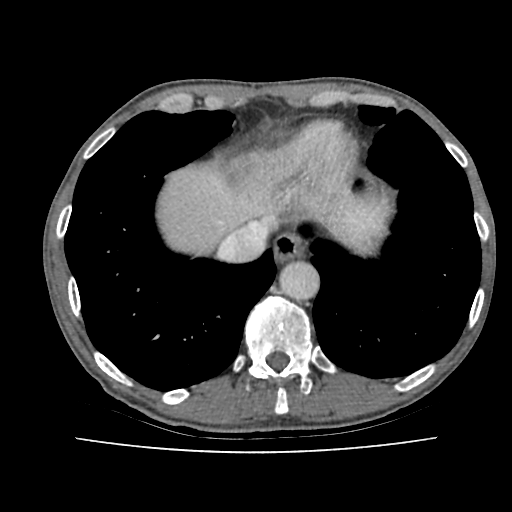 Image size 512x512, Liver, Computed tomography

liver: box(156, 162, 378, 255)